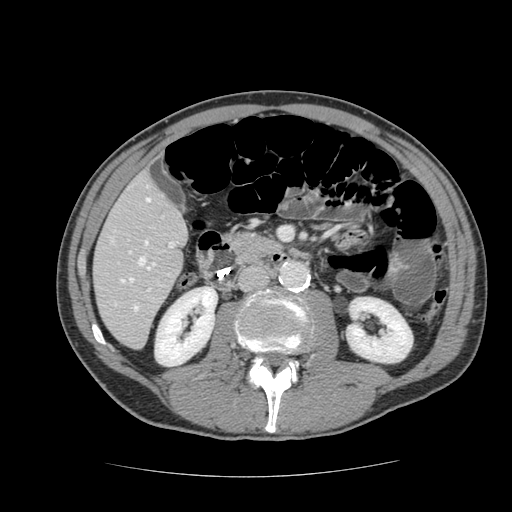 CT image

The pancreas is at x1=226 y1=229 x2=279 y2=266.